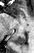 Image size 34x53; MR image; Hippocampus
Segmented structures:
• posterior hippocampus: box(14, 32, 26, 45)